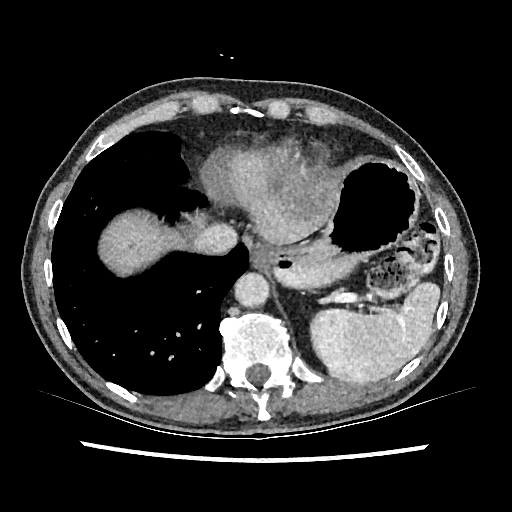
Liver. CT slice.
2 liver regions are located at (left=229, top=151, right=337, bottom=243), (left=99, top=216, right=187, bottom=273). 2 liver lesion regions appear at (left=275, top=178, right=337, bottom=224), (left=127, top=240, right=136, bottom=250).